FLAIR magnetic resonance.
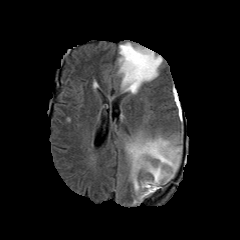
T1-weighted MR image.
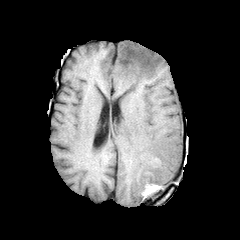
Post-contrast T1-weighted magnetic resonance.
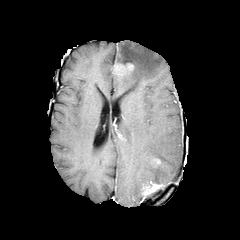
T2-weighted MR image.
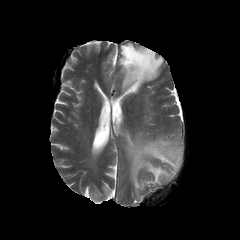
2 non-enhancing tumor core regions appear at rect(142, 181, 153, 196); rect(116, 46, 154, 71). The enhancing tumor is at rect(122, 63, 133, 73). 2 edema regions are bounded by rect(125, 136, 181, 200); rect(117, 42, 163, 93).